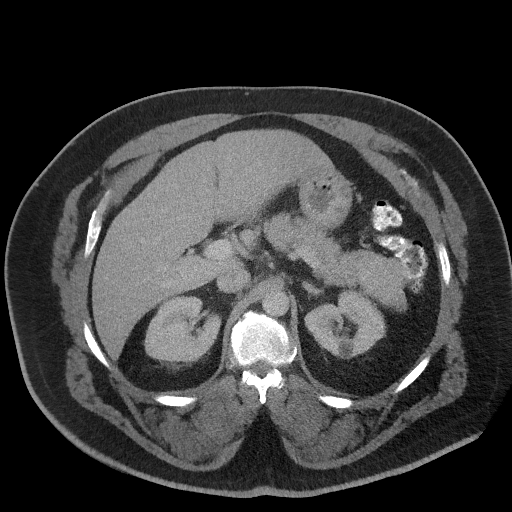 Abdomen. CT.
The pancreatic tumor is bounded by {"x1": 358, "y1": 252, "x2": 406, "y2": 311}. 2 pancreas regions appear at {"x1": 263, "y1": 213, "x2": 379, "y2": 290}, {"x1": 403, "y1": 266, "x2": 407, "y2": 298}.